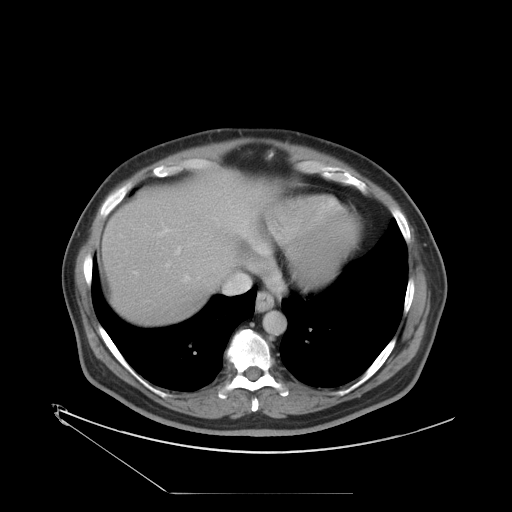

CT slice | Liver
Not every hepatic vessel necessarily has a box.
14 hepatic vessel regions are bounded by 175 246 181 255, 155 225 171 236, 134 272 137 274, 188 243 192 245, 222 273 243 294, 224 256 226 265, 166 260 171 270, 217 183 254 232, 197 277 199 279, 183 275 189 281, 209 217 220 226, 217 247 220 250, 205 233 210 236, 140 225 148 233.